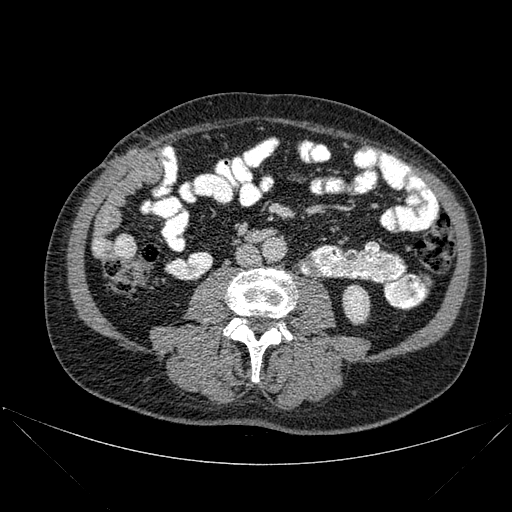

CT image

The bone is bounded by box=[224, 268, 295, 382]. The kidney is located at box=[343, 285, 369, 323].